Field of view 240 mm wide, 1.00 mm slice spacing.
FLAIR MRI.
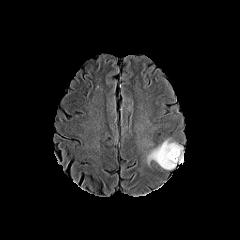
T1-weighted magnetic resonance.
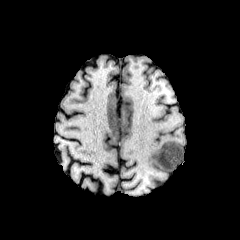
Post-contrast T1-weighted MR image.
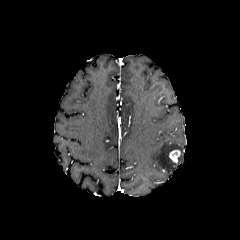
T2-weighted magnetic resonance.
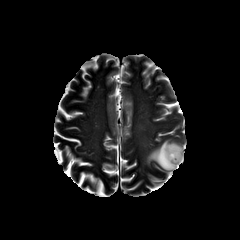
edema:
  - 147 141 184 169
non-enhancing_tumor_core:
  - 173 150 180 163